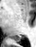

MRI | Image size 36x47 | Hippocampus
<segmentation>
  <posterior_hippocampus>{"x1": 12, "y1": 37, "x2": 21, "y2": 41}</posterior_hippocampus>
</segmentation>